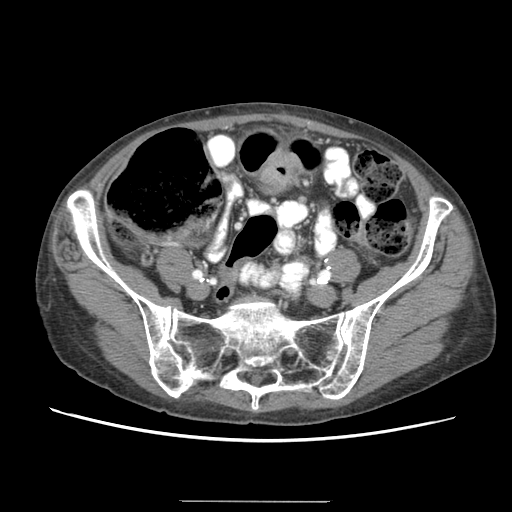
CT.

colon tumor: [258, 148, 303, 191]